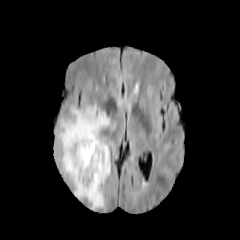
FLAIR magnetic resonance.
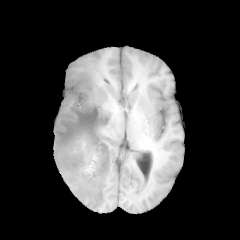
T1-weighted MRI of the same slice.
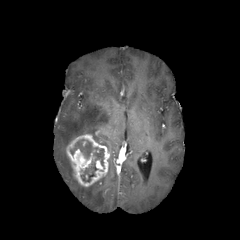
Post-contrast T1-weighted magnetic resonance.
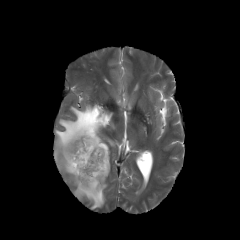
T2-weighted MRI of the same slice.
Brain
Edema at [55,104,113,209].
Non-enhancing tumor core at [70,139,104,166], [81,164,98,182].
Enhancing tumor at [66,134,110,186].